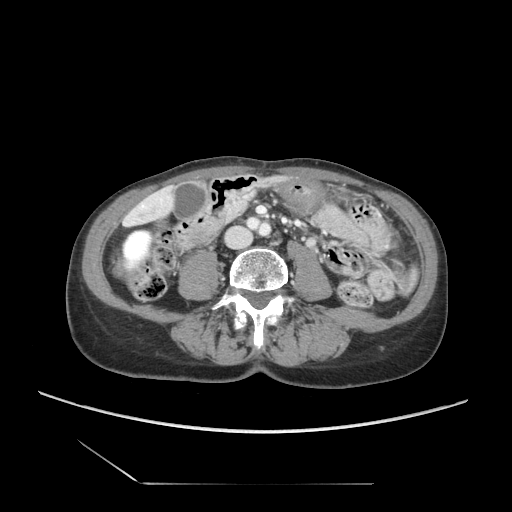
Image size 512x512 | Abdomen | CT

{
  "pancreas": [
    "box=[229, 200, 246, 218]"
  ]
}